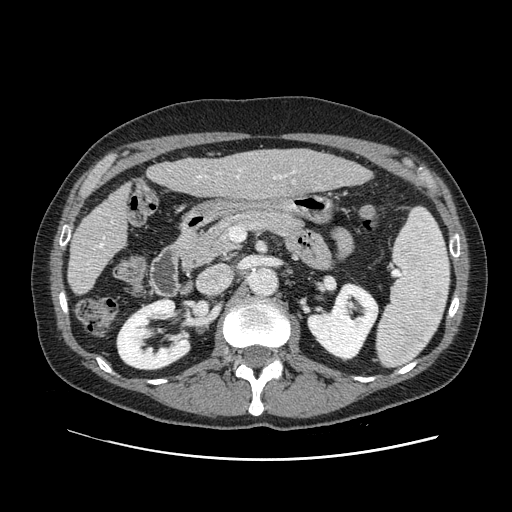
CT slice
{
  "pancreas": [
    "[x1=179, y1=210, x2=301, y2=270]"
  ]
}